Lower abdomen. CT slice. 512x512.

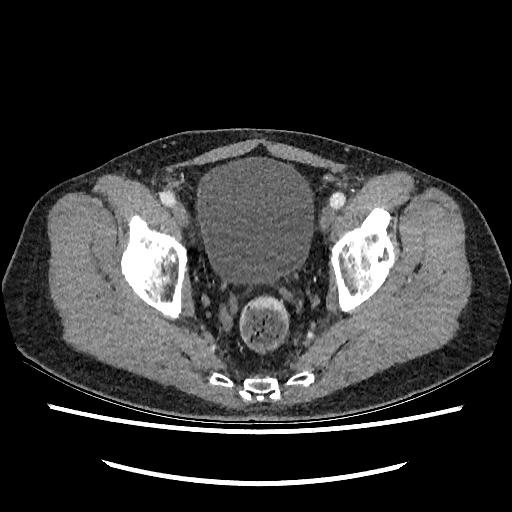 Annotated regions:
- urinary bladder: rect(196, 157, 314, 286)